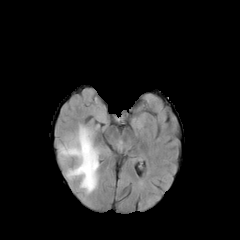
FLAIR magnetic resonance.
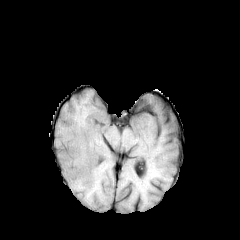
T1-weighted MR.
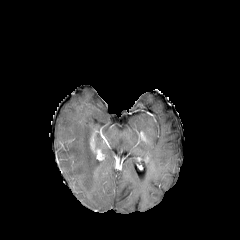
Post-contrast T1-weighted MRI of the same slice.
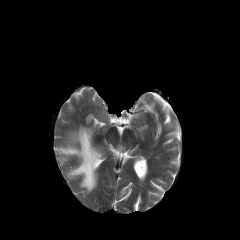
T2-weighted MR.
Head.
edema:
  - {"x1": 59, "y1": 125, "x2": 99, "y2": 193}